CT image, Liver, 512x512 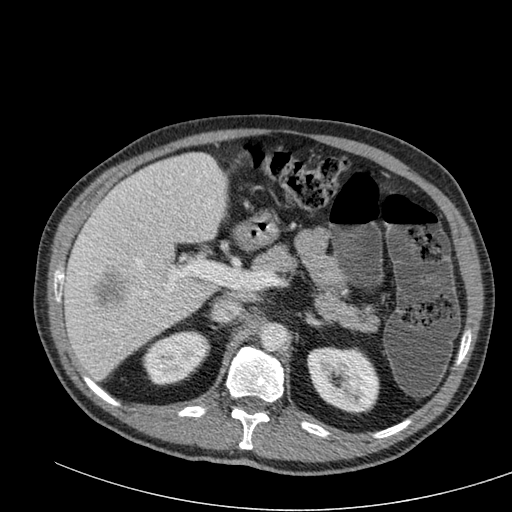
<segmentation>
  <hepatic_lesion>l=96, t=267, r=129, b=303</hepatic_lesion>
  <liver>l=60, t=153, r=225, b=380</liver>
  <kidney>l=145, t=332, r=206, b=383; l=308, t=348, r=377, b=411</kidney>
</segmentation>